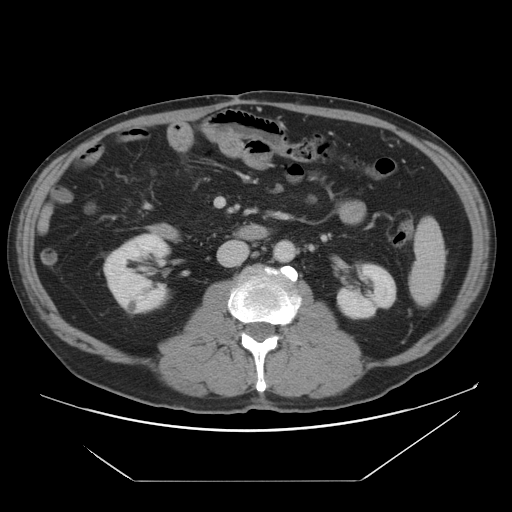
Abdomen; CT slice
3 kidney regions are bounded by (363,265,395,306), (104,235,166,311), (337,289,375,316).